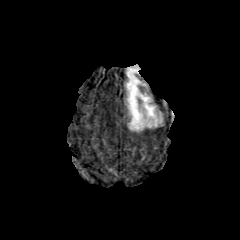
FLAIR MR image.
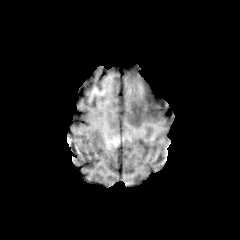
Same slice, T1-weighted MR.
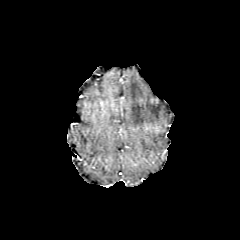
Post-contrast T1-weighted magnetic resonance of the same slice.
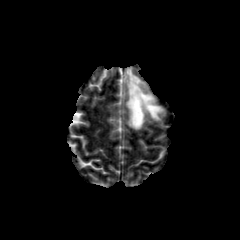
T2-weighted MRI.
The edema appears at <box>125,68,162,131</box>.